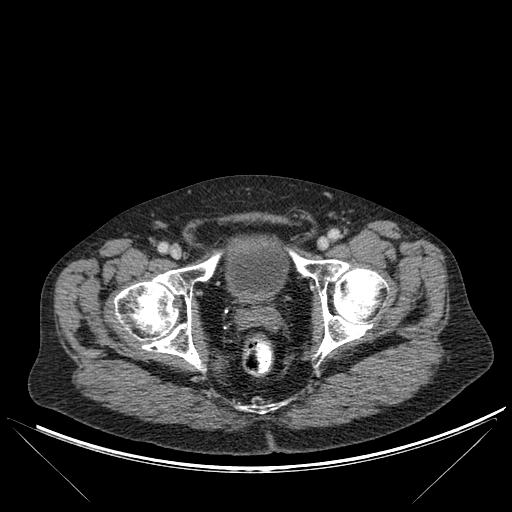 Pelvis; CT image
Urinary bladder — box(223, 234, 289, 298).
Bone — box(250, 404, 275, 413); box(289, 251, 386, 357); box(114, 254, 220, 366).